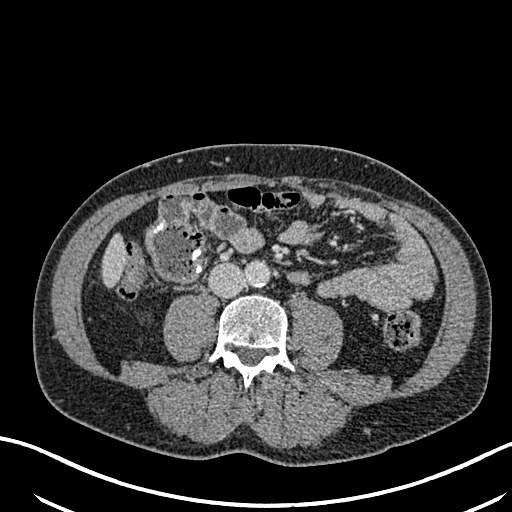

CT scan slice

Segmented structures:
* liver: 102 235 124 285